FLAIR MRI.
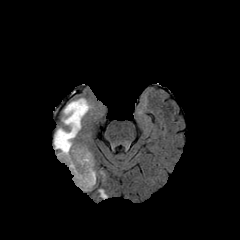
T1-weighted MR image.
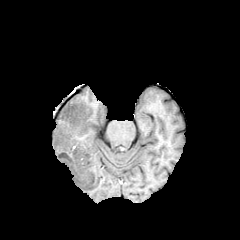
Post-contrast T1-weighted MRI.
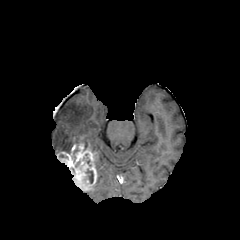
T2-weighted magnetic resonance.
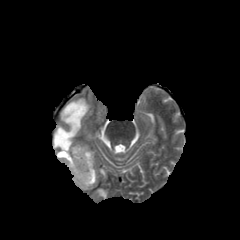
Brain
{"enhancing_tumor": ["x1=57, y1=145, x2=97, y2=190"], "edema": ["x1=54, y1=98, x2=92, y2=152", "x1=96, y1=188, x2=106, y2=198"], "non-enhancing_tumor_core": ["x1=86, y1=169, x2=93, y2=183"]}